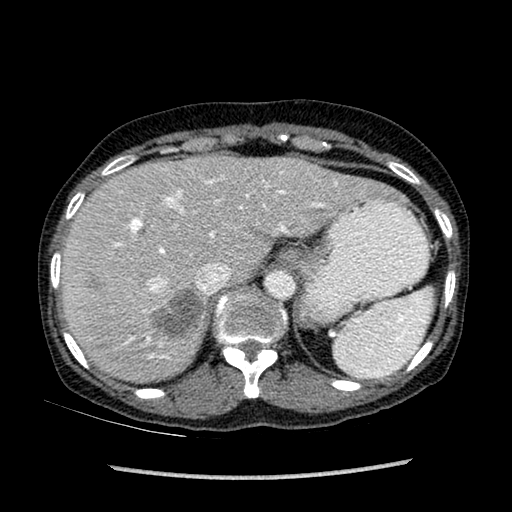

CT image; Abdomen

Liver lesion = {"x1": 86, "y1": 273, "x2": 106, "y2": 291}, {"x1": 148, "y1": 288, "x2": 203, "y2": 340}.
Liver = {"x1": 60, "y1": 156, "x2": 380, "y2": 382}.